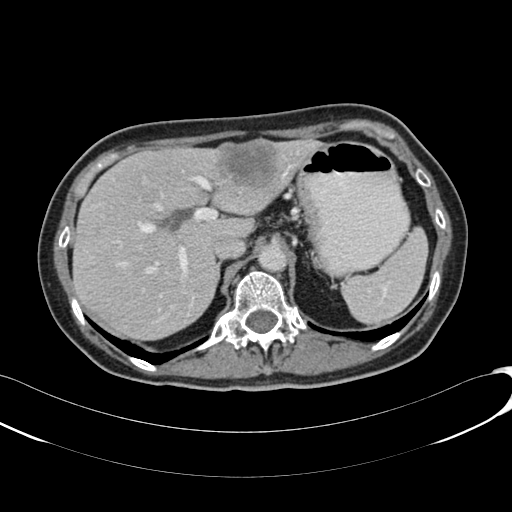

Computed tomography, Abdomen
The liver lies within (left=73, top=140, right=326, bottom=339). The focal liver lesion is at (left=215, top=140, right=277, bottom=186).